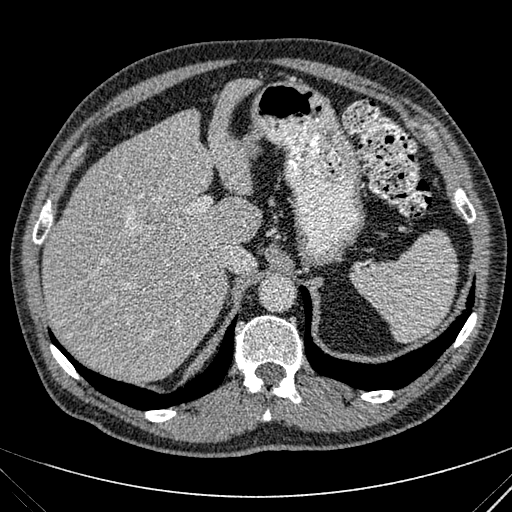 CT; Abdomen

The liver appears at rect(44, 79, 260, 379).